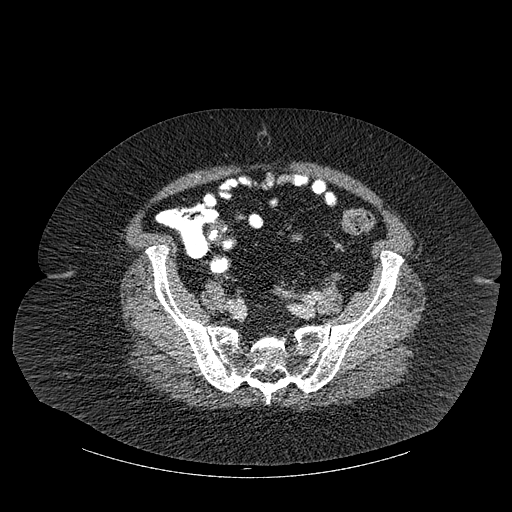
CT image

The bone appears at l=146, t=245, r=403, b=403.